CT image
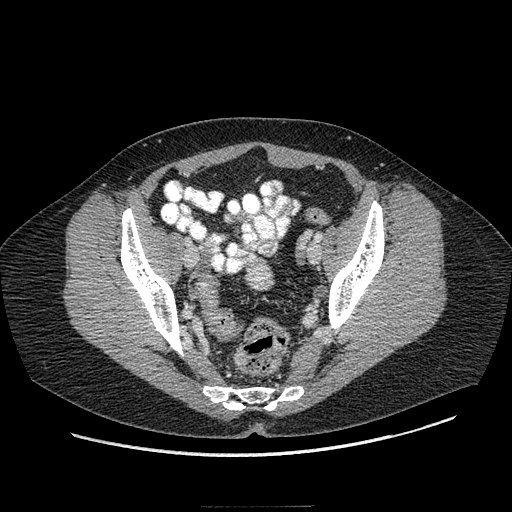
{
  "colon_tumor": [
    "[234,352,246,364]"
  ]
}